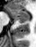

MRI slice, 36x47 px
Posterior hippocampus = rect(12, 17, 29, 22).
Anterior hippocampus = rect(8, 8, 29, 16).